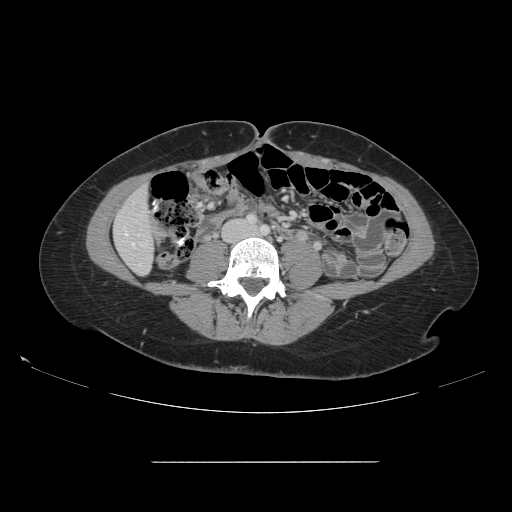

CT slice, Abdomen

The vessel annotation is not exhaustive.
2 hepatic vessel regions appear at bbox=[124, 231, 127, 235]; bbox=[132, 243, 134, 247].